CT | Liver

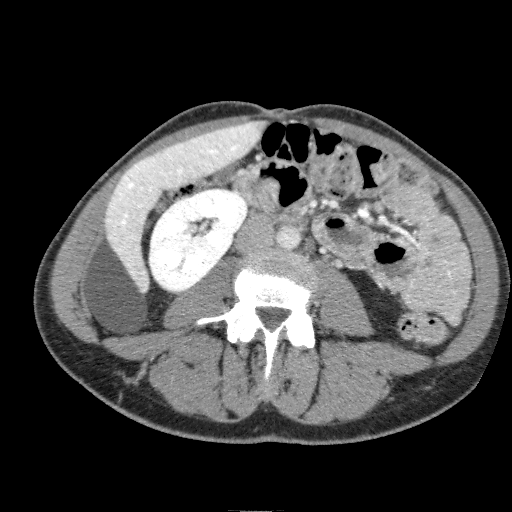

Annotated regions:
• kidney: <box>150,190,246,290</box>
• liver: <box>106,120,266,291</box>